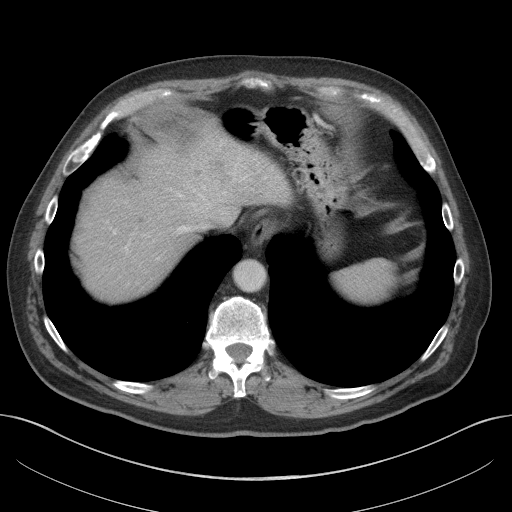
Computed tomography | Abdomen
<segmentation>
  <focal_liver_lesion>[212,161,223,170]</focal_liver_lesion>
  <liver>[74,111,273,302]</liver>
</segmentation>